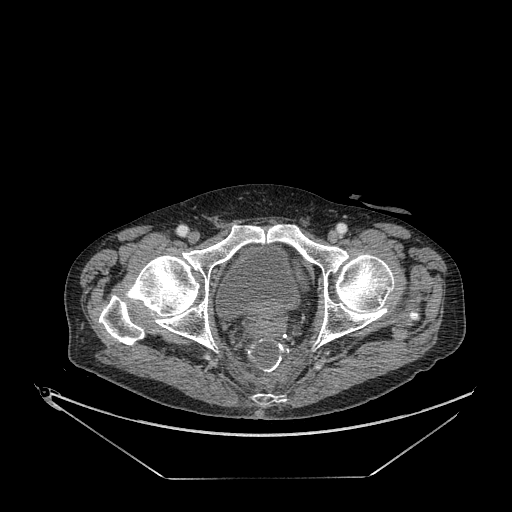

Lower abdomen | CT image

The urinary bladder appears at box(216, 243, 299, 320).